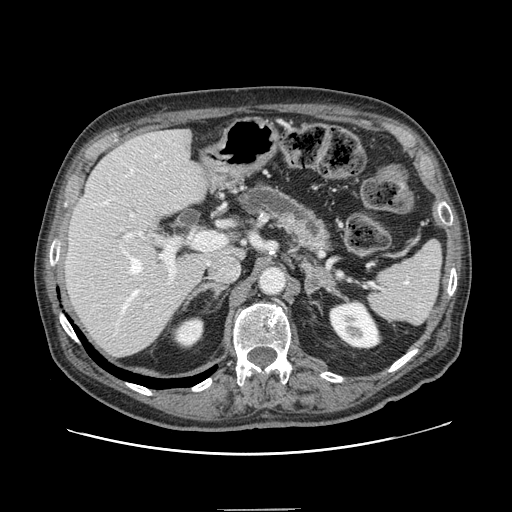
Abdomen; Computed tomography; Image size 512x512
The pancreas lies within 236 181 336 253.